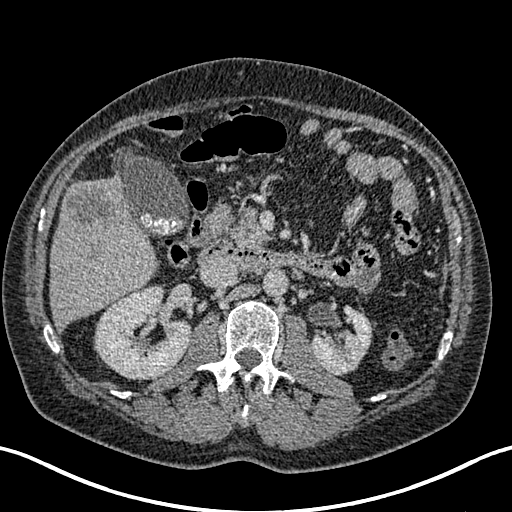
512x512, CT image, Liver
- kidney: (312,307,370,374), (96,287,189,378)
- focal liver lesion: (65,182,123,227)
- liver: (49,178,157,330)